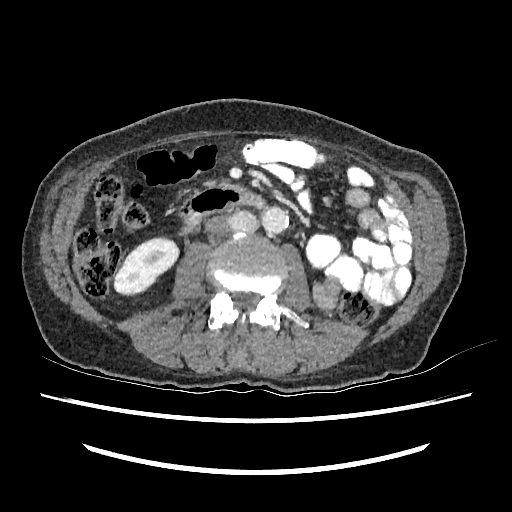

CT image. Abdomen.
kidney: <box>114,239,178,293</box>